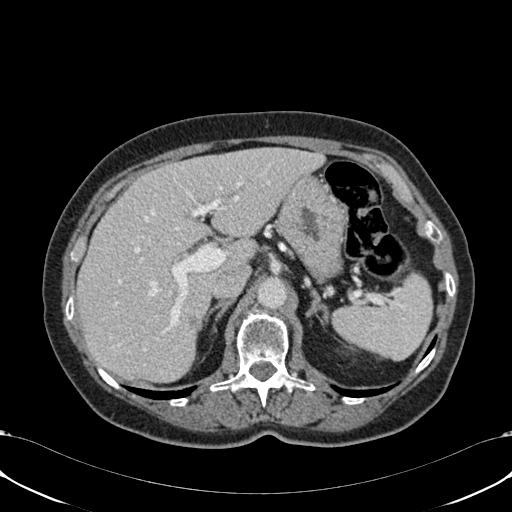

CT image.

<segmentation>
  <liver>76 147 324 382</liver>
</segmentation>